FLAIR MR image.
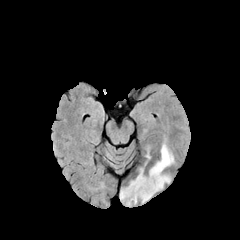
T1-weighted magnetic resonance.
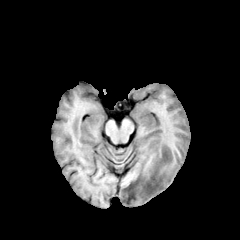
Post-contrast T1-weighted MRI.
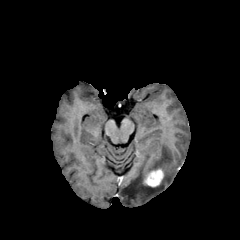
T2-weighted magnetic resonance.
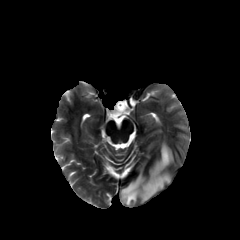
Edema: bounding box box=[120, 168, 171, 204]; box=[150, 142, 173, 172].
Enhancing tumor: bounding box box=[142, 168, 164, 187].